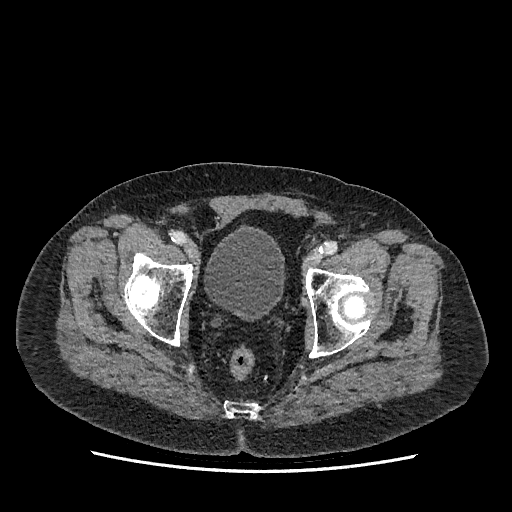

CT image; Lower abdomen
• urinary bladder: [204, 230, 284, 320]